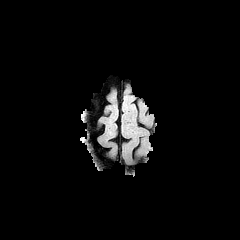
FLAIR MR.
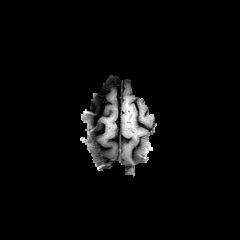
T1-weighted MR image.
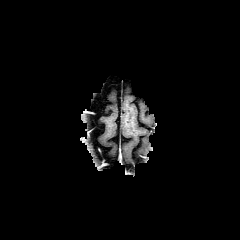
Post-contrast T1-weighted MR image.
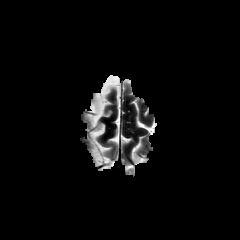
T2-weighted MRI of the same slice.
Image size 240x240
<segmentation>
  <non-enhancing_tumor_core>region(124, 106, 131, 121)</non-enhancing_tumor_core>
</segmentation>